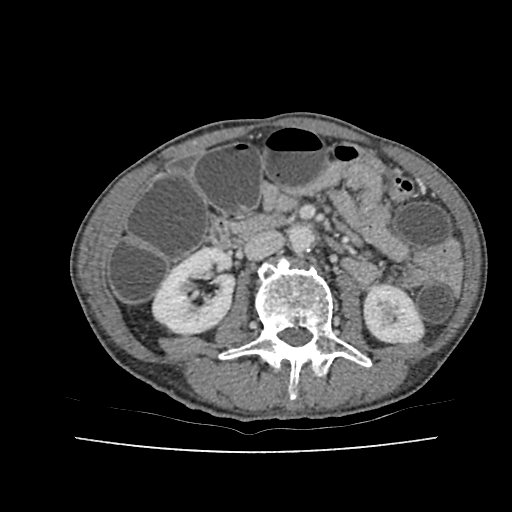
512x512 px; Computed tomography
kidney: 364, 286, 422, 342; 153, 248, 233, 333